FLAIR MR.
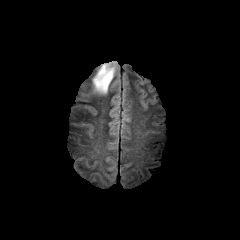
T1-weighted magnetic resonance.
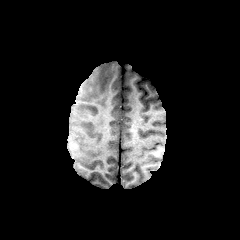
Post-contrast T1-weighted MRI.
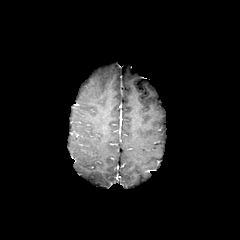
T2-weighted MR.
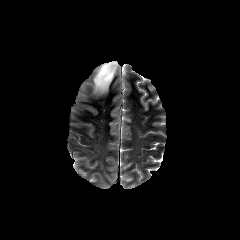
Brain.
edema:
  - <box>93,62,115,92</box>